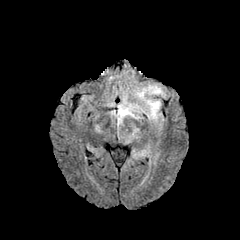
FLAIR MR image.
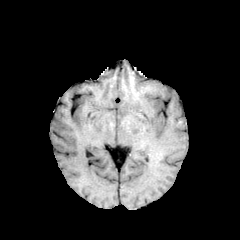
T1-weighted MRI of the same slice.
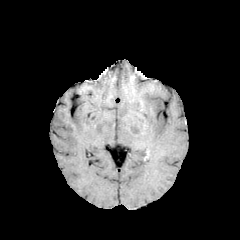
Post-contrast T1-weighted MRI.
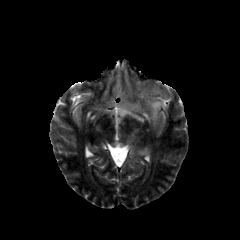
T2-weighted MR.
Head; 240x240 px
The non-enhancing tumor core appears at [x1=148, y1=85, x2=160, y2=93]. 2 edema regions appear at [x1=120, y1=108, x2=131, y2=115], [x1=136, y1=83, x2=166, y2=120].